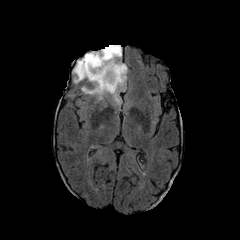
FLAIR magnetic resonance.
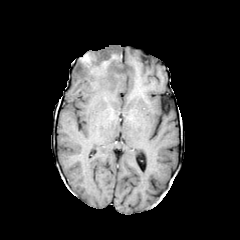
T1-weighted MRI.
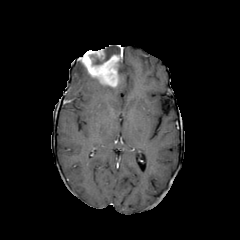
Post-contrast T1-weighted MR image.
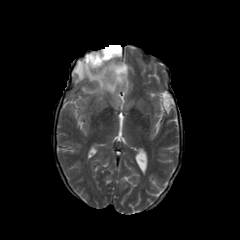
Same slice, T2-weighted magnetic resonance.
240x240
Enhancing tumor at box=[79, 46, 122, 87].
Edema at box=[72, 62, 129, 105].
Non-enhancing tumor core at box=[77, 59, 84, 71]; box=[102, 45, 120, 61].